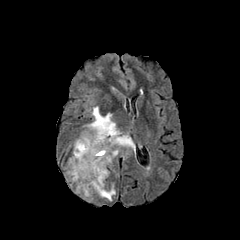
FLAIR MRI.
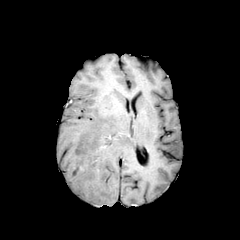
T1-weighted MRI.
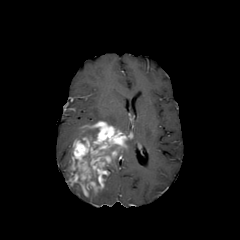
Same slice, post-contrast T1-weighted magnetic resonance.
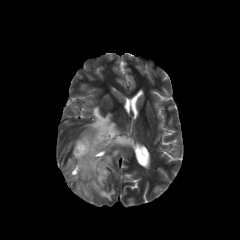
T2-weighted MR.
Head. 240x240 px.
5 edema regions are bounded by [x1=86, y1=106, x2=118, y2=128], [x1=75, y1=184, x2=82, y2=193], [x1=66, y1=158, x2=71, y2=177], [x1=96, y1=184, x2=115, y2=201], [x1=127, y1=138, x2=135, y2=155]. 2 non-enhancing tumor core regions appear at [x1=81, y1=128, x2=99, y2=140], [x1=90, y1=174, x2=99, y2=185]. The enhancing tumor is bounded by [x1=69, y1=121, x2=130, y2=196].